MRI; Image size 36x50; Slice 13/36 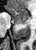
Posterior hippocampus = 19,23,24,24.
Anterior hippocampus = 7,7,27,22.